Abdomen, Computed tomography, Image width 434 mm
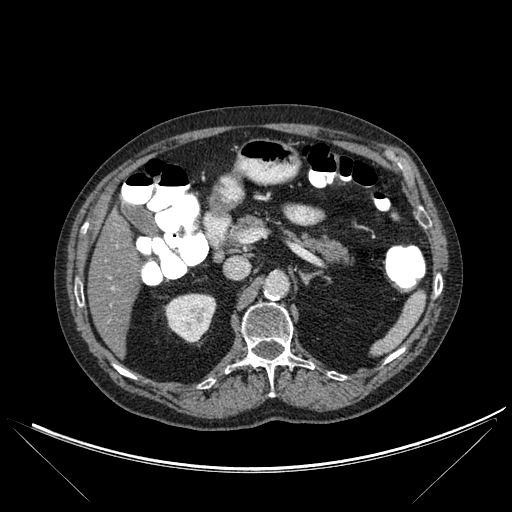

liver: <box>88,209,143,358</box> | kidney: <box>166,294,215,341</box> | bone: <box>198,380,210,388</box>, <box>328,371,345,380</box>, <box>434,274,442,295</box>, <box>234,303,314,384</box>, <box>385,348,404,362</box>, <box>114,365,135,378</box>, <box>75,288,83,306</box>